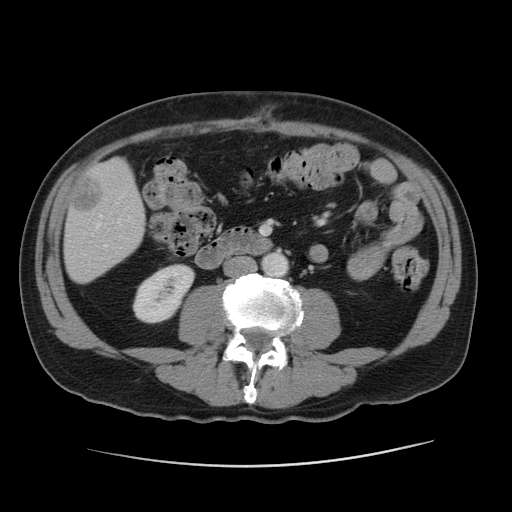 CT slice; Liver

Liver at 64, 160, 144, 280.
Liver lesion at 71, 176, 103, 211.
Kidney at 134, 265, 193, 322.